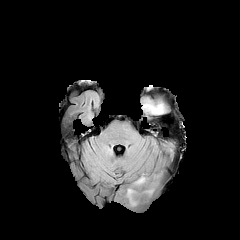
FLAIR magnetic resonance.
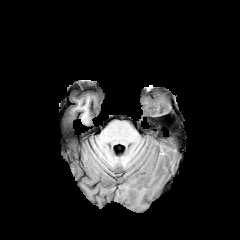
T1-weighted MR image.
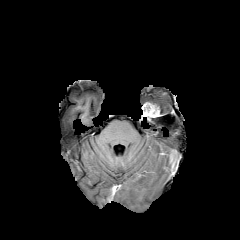
Post-contrast T1-weighted MRI of the same slice.
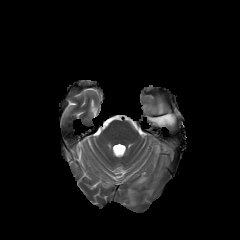
Same slice, T2-weighted MRI.
Brain
Edema: bounding box <bbox>151, 139, 158, 153</bbox>, <bbox>142, 102, 163, 118</bbox>, <bbox>135, 172, 145, 183</bbox>.
Enhancing tumor: bounding box <bbox>147, 104, 159, 112</bbox>.